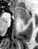
38x49 px, MRI slice

Anterior hippocampus = rect(13, 7, 31, 20).
Posterior hippocampus = rect(23, 21, 28, 24).